Slice index 93; CT scan slice
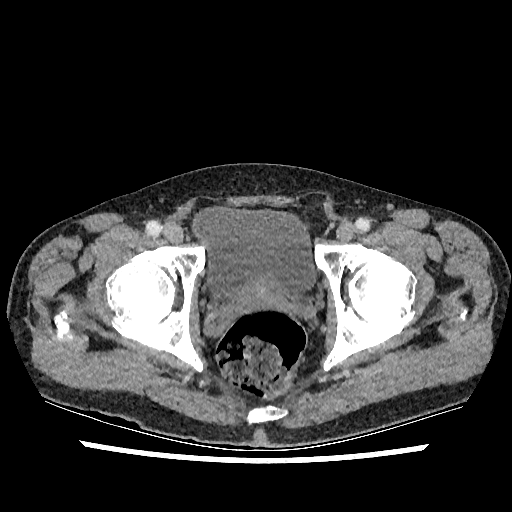
<segmentation>
  <urinary_bladder>rect(194, 203, 318, 325)</urinary_bladder>
</segmentation>